Medial temporal lobe | MR image | Slice 31/39 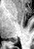

Annotated regions:
* posterior hippocampus: x1=11 y1=38 x2=17 y2=43